Image size 512x512 | Computed tomography | Abdomen
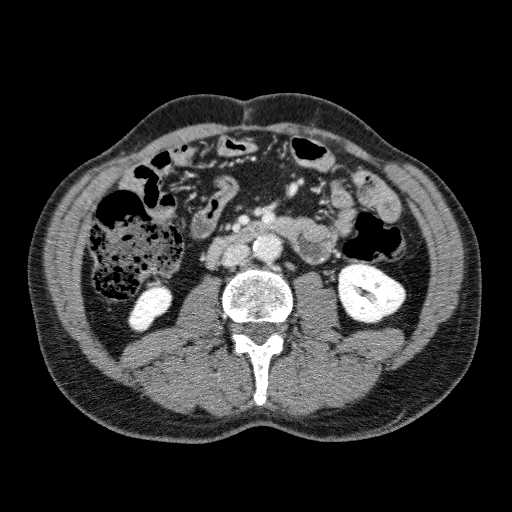
kidney: [x1=339, y1=264, x2=404, y2=321], [x1=129, y1=287, x2=170, y2=329]